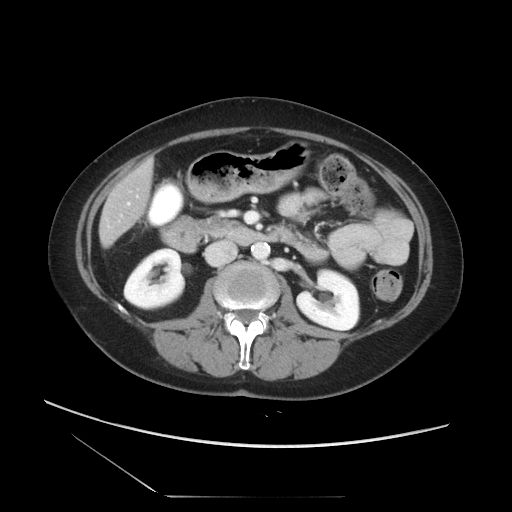
CT slice; Liver
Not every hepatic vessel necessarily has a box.
Segmented structures:
- hepatic vessel: bbox(127, 203, 129, 204)